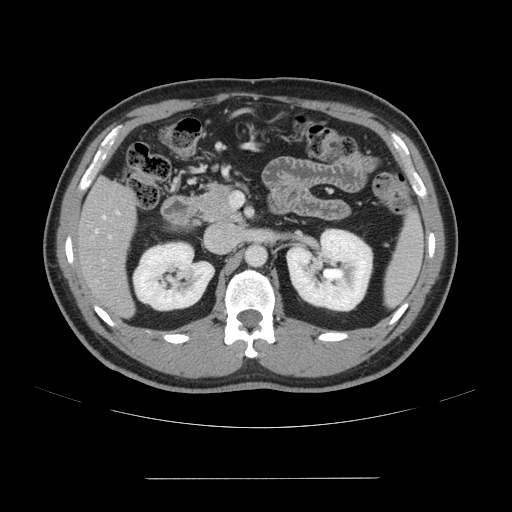

CT scan slice

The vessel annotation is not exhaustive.
<segmentation>
  <hepatic_vessel>[103, 216, 105, 218], [116, 211, 118, 213], [96, 230, 97, 232], [108, 235, 110, 238]</hepatic_vessel>
</segmentation>